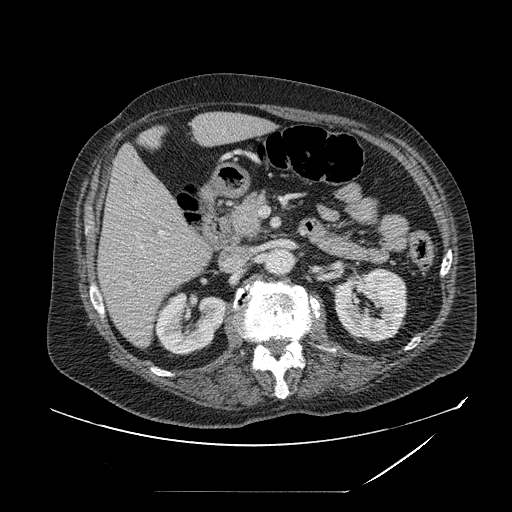

CT image
pancreas: [x1=223, y1=191, x2=268, y2=236] | pancreatic tumor: [x1=237, y1=216, x2=260, y2=234]